240x240 px
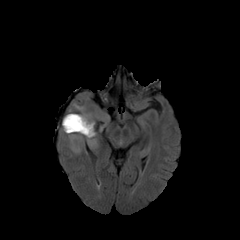
FLAIR MR.
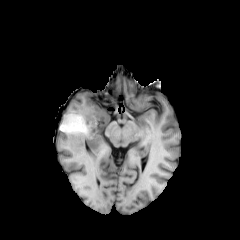
T1-weighted MR of the same slice.
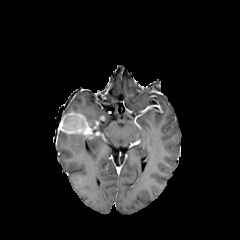
Same slice, post-contrast T1-weighted MR.
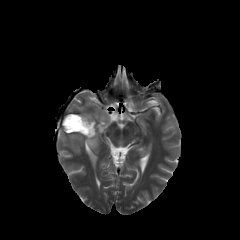
T2-weighted MRI.
edema: 66,100,107,123; 95,120,104,131; 62,132,101,154 | enhancing tumor: 59,113,98,137